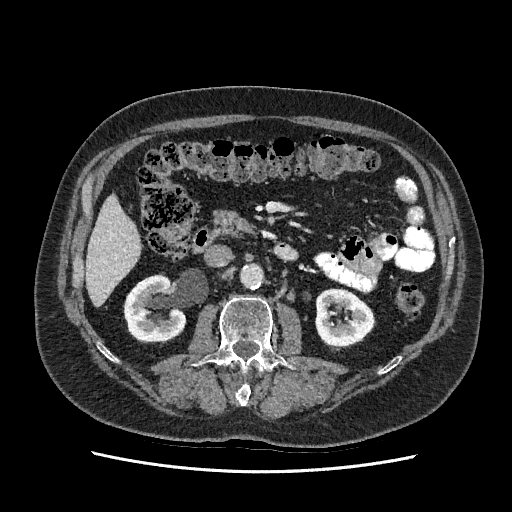
CT scan slice
{"liver": ["box=[86, 194, 140, 306]"], "kidney": ["box=[125, 276, 184, 340]", "box=[316, 289, 373, 345]"]}